Field of view 377 mm wide, 1.50 mm slice spacing, Computed tomography

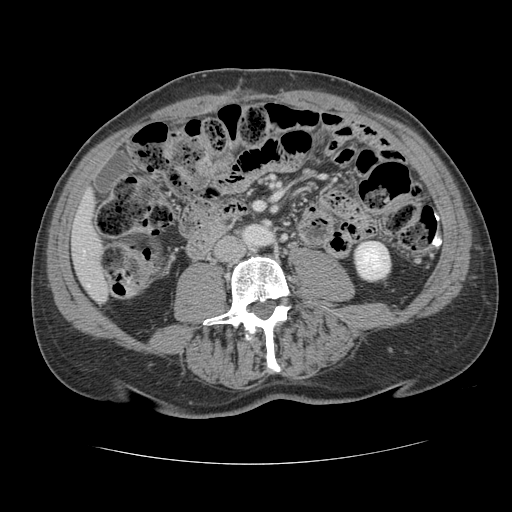
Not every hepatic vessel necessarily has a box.
Hepatic vessel = <box>87,284,89,286</box>.